CT. Image size 512x512. Slice index 19.
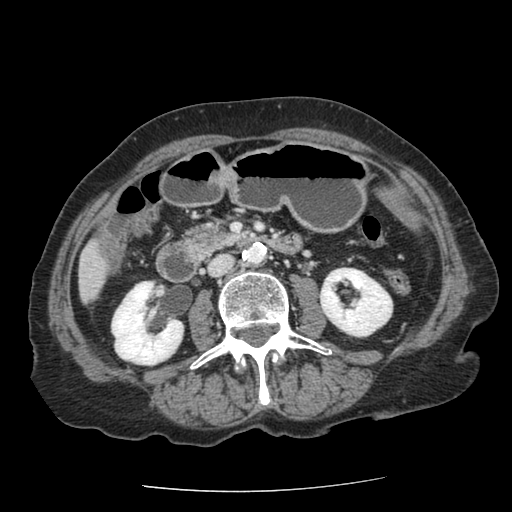

<segmentation>
  <pancreas>188,227,242,258</pancreas>
</segmentation>